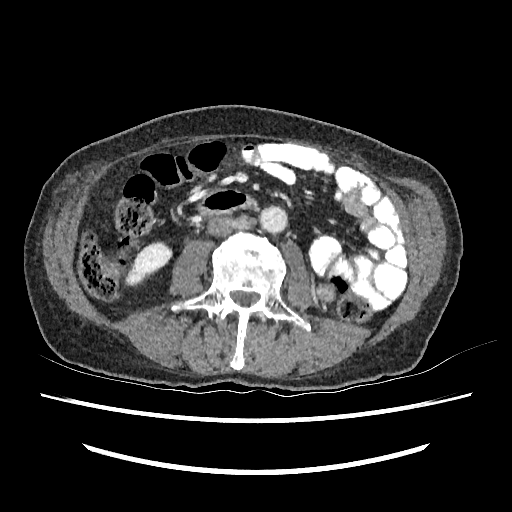

CT scan slice, Abdomen

The kidney is at rect(127, 242, 171, 283).